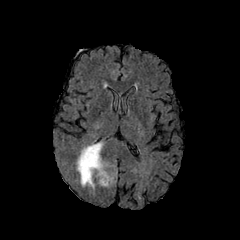
FLAIR MR image.
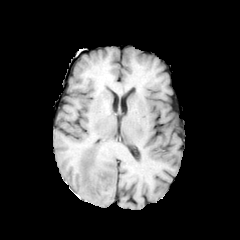
T1-weighted MRI.
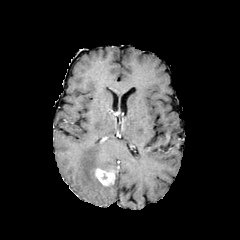
Same slice, post-contrast T1-weighted MR image.
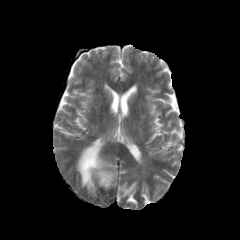
T2-weighted MR image.
Head
Edema at 76 142 104 188.
Enhancing tumor at 94 167 114 186.